240x240 px; Brain; Image width 240 mm
FLAIR MR.
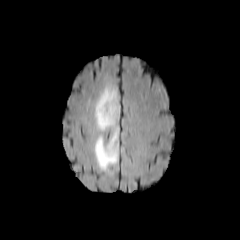
T1-weighted MR image.
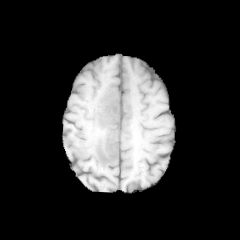
Post-contrast T1-weighted MR.
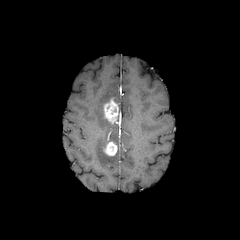
T2-weighted magnetic resonance.
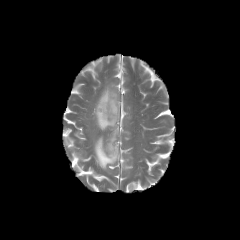
Enhancing tumor: 103:97:119:125, 104:141:117:156.
Edema: 95:86:119:144, 95:135:118:171.